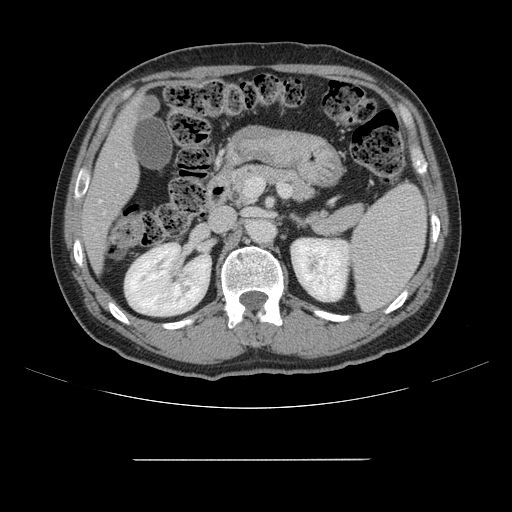
CT slice. Liver.
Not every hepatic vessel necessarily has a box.
Hepatic vessel — x1=116 y1=163 x2=116 y2=166, x1=103 y1=211 x2=104 y2=213, x1=99 y1=200 x2=100 y2=202.